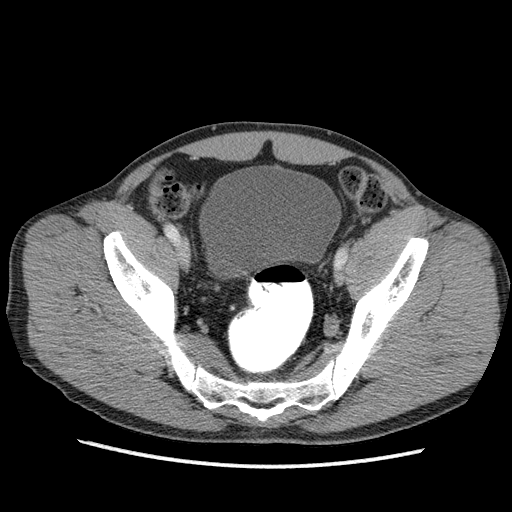

Computed tomography | Pelvis | 512x512
• urinary bladder: box=[199, 165, 340, 279]